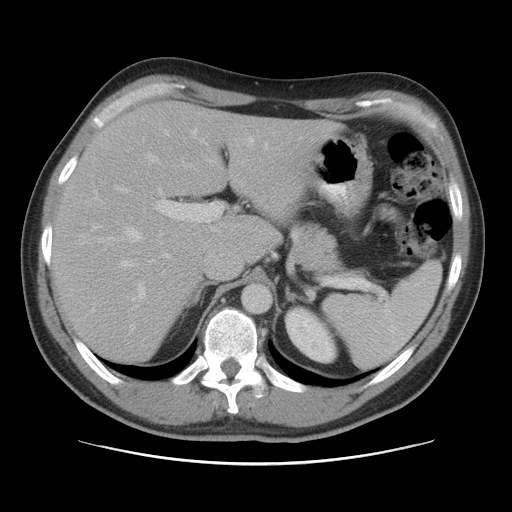

Computed tomography; Abdomen

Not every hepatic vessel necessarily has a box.
Hepatic vessel: bbox(155, 200, 223, 221); bbox(247, 137, 253, 145); bbox(132, 283, 145, 299); bbox(108, 238, 114, 239); bbox(192, 130, 196, 134); bbox(125, 227, 141, 241); bbox(121, 260, 133, 266); bbox(266, 143, 266, 148); bbox(118, 188, 125, 190); bbox(147, 154, 156, 160).